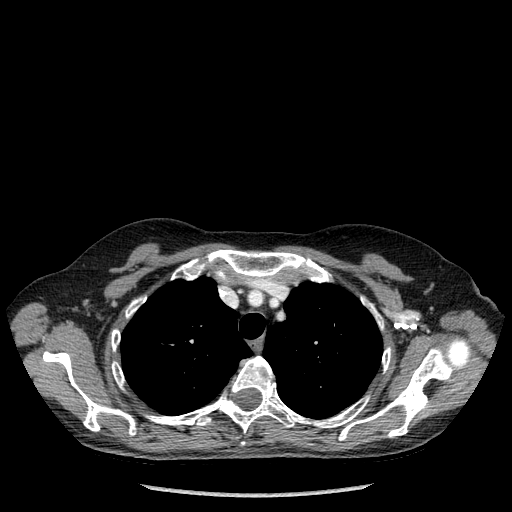
Computed tomography
Segmented structures:
• bone: (171,249,330,283), (111,329,120,351), (145,338,471,440), (111,361,124,389), (125,296,146,318), (362,297,383,329), (42,351,136,435), (382,347,390,372)
• lung: (120,276,265,415), (263,282,382,418)